Head | Slice 70 of 155
FLAIR MRI.
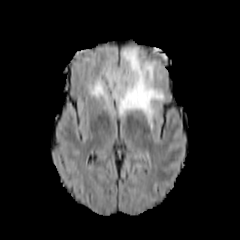
T1-weighted MRI.
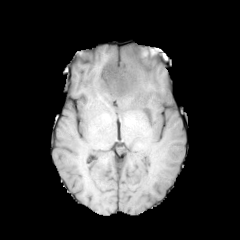
Post-contrast T1-weighted MR image.
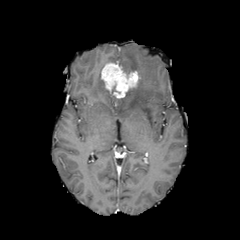
T2-weighted MRI.
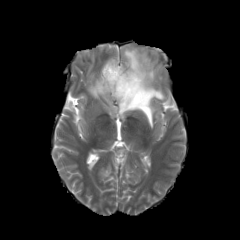
Non-enhancing tumor core: bounding box [x1=119, y1=89, x2=131, y2=103].
Edema: bounding box [x1=112, y1=49, x2=164, y2=128], [x1=88, y1=75, x2=108, y2=97].
Enhancing tumor: bounding box [x1=101, y1=62, x2=140, y2=98].